CT scan slice.

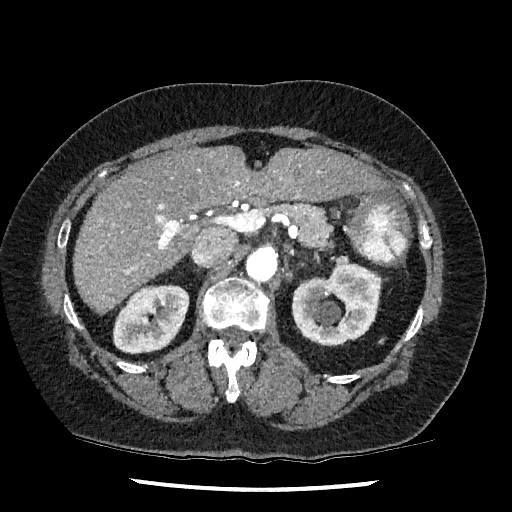
Kidney = <box>114,286,188,353</box>, <box>292,257,380,345</box>.
Liver = <box>74,146,389,312</box>.